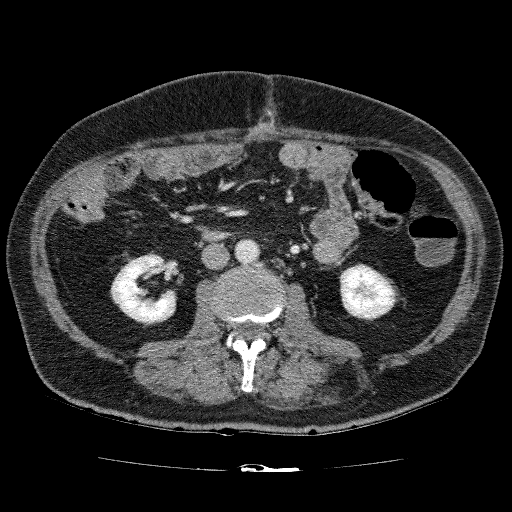

Computed tomography
Segmented structures:
* kidney: [340, 265, 395, 319], [111, 254, 176, 323]